512x512 px; Abdomen; CT image

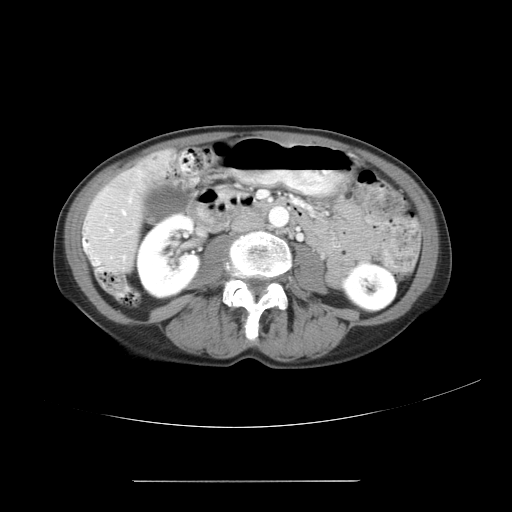
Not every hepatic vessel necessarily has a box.
liver_tumor:
  - box(150, 155, 159, 164)
hepatic_vessel:
  - box(128, 198, 130, 201)
  - box(127, 231, 131, 233)
  - box(109, 228, 112, 230)
  - box(122, 210, 124, 213)
  - box(122, 255, 124, 260)
  - box(106, 188, 108, 189)